Brain. Image size 240x240. Slice 63/155. Image width 240 mm.
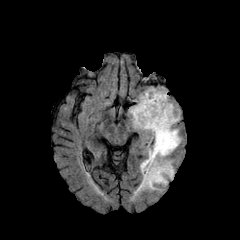
FLAIR MR.
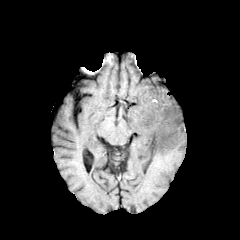
Same slice, T1-weighted MR image.
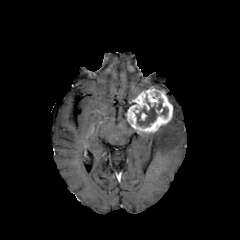
Post-contrast T1-weighted MRI of the same slice.
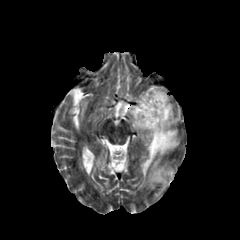
T2-weighted MRI of the same slice.
non-enhancing tumor core: [136, 106, 156, 125] | edema: [140, 106, 180, 187] | enhancing tumor: [139, 112, 147, 121], [127, 87, 173, 134]